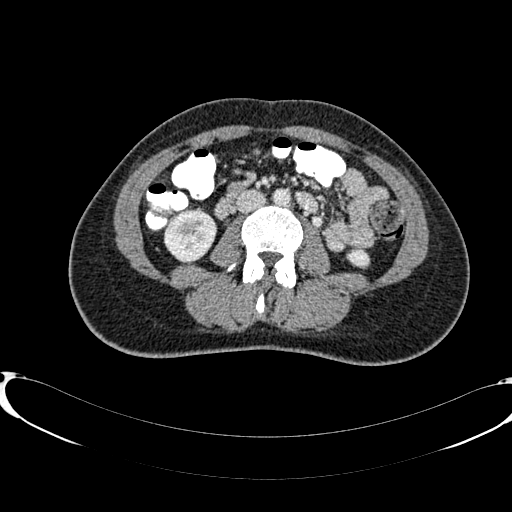
CT
kidney: region(165, 212, 214, 260); region(353, 252, 366, 264)